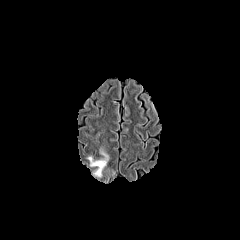
FLAIR MR.
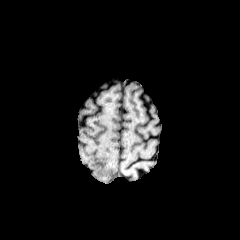
T1-weighted MR.
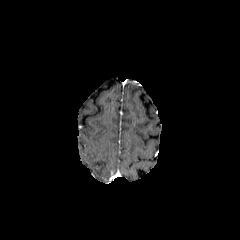
Post-contrast T1-weighted magnetic resonance.
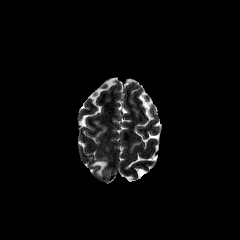
T2-weighted magnetic resonance.
240x240 px; Head
edema: 90:150:109:175